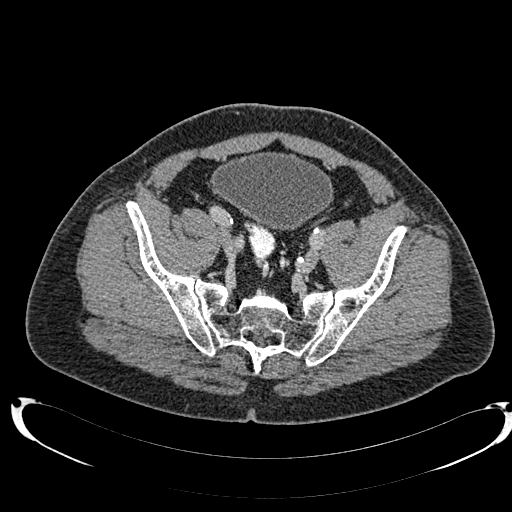

512x512 px | Lower abdomen | CT scan slice
Urinary bladder — (x1=212, y1=152, x2=332, y2=230).